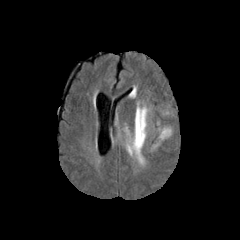
FLAIR MR image.
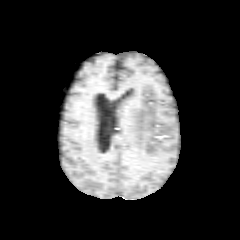
T1-weighted MR.
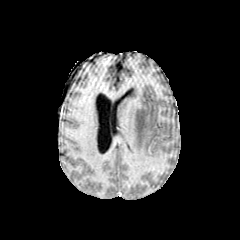
Post-contrast T1-weighted MR.
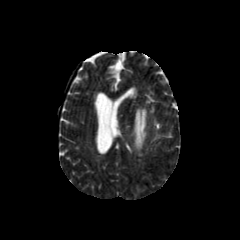
Same slice, T2-weighted MRI.
Head
3 edema regions are located at 127 106 147 162, 160 128 170 139, 129 86 136 97.